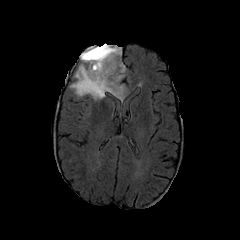
FLAIR MR image.
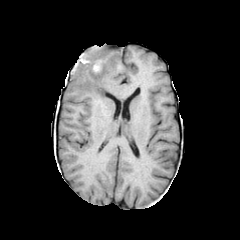
T1-weighted MR.
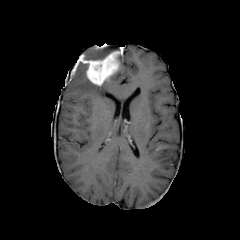
Same slice, post-contrast T1-weighted MR.
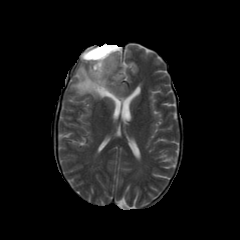
Same slice, T2-weighted MR image.
Head
enhancing_tumor:
  - <box>78,48,123,86</box>
non-enhancing_tumor_core:
  - <box>86,77,105,95</box>
  - <box>85,45,122,59</box>
edema:
  - <box>70,58,126,108</box>